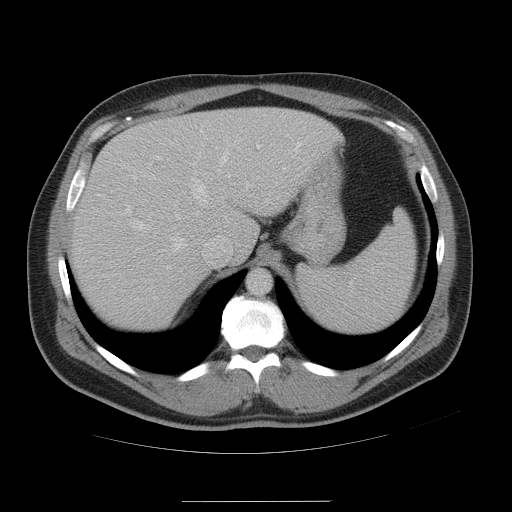 512x512. CT scan slice. Abdomen.

spleen:
  - bbox=[297, 210, 415, 334]